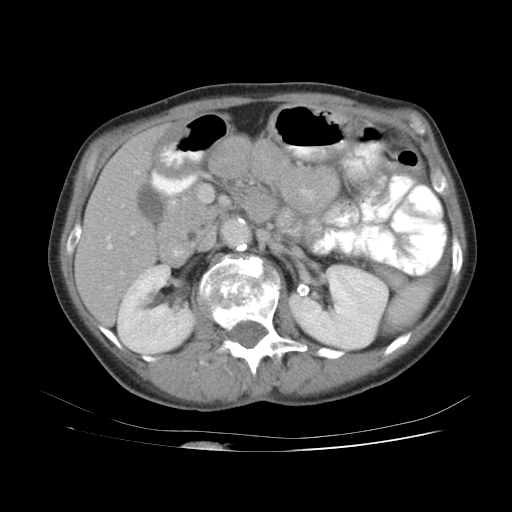 CT. Image size 512x512. spleen:
  - 386 279 433 329